Brain
FLAIR magnetic resonance.
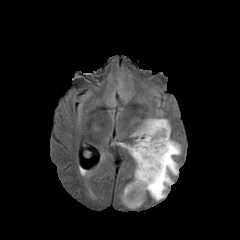
T1-weighted MR.
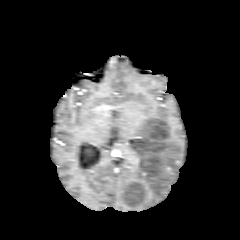
Post-contrast T1-weighted MRI.
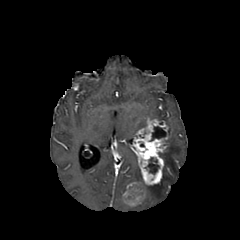
T2-weighted MR image.
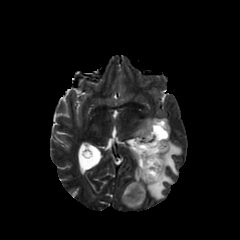
The enhancing tumor lies within (121,119,169,207). 3 edema regions appear at (157,118,170,134), (118,142,140,180), (146,138,181,200). 2 non-enhancing tumor core regions appear at (148,163,158,173), (151,126,166,140).